Image width 240 mm.
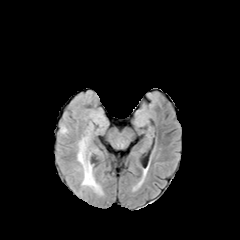
FLAIR magnetic resonance.
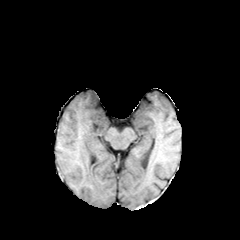
T1-weighted MR.
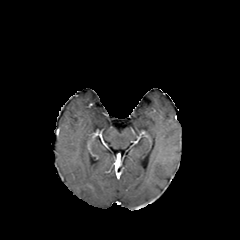
Post-contrast T1-weighted MR of the same slice.
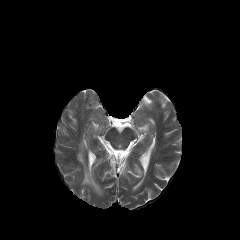
T2-weighted MRI.
Edema — <box>78,138,101,193</box>.